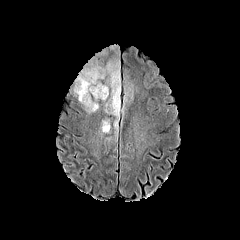
FLAIR MR.
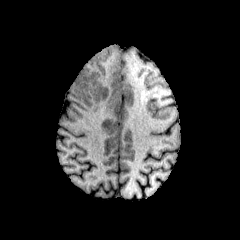
Same slice, T1-weighted MRI.
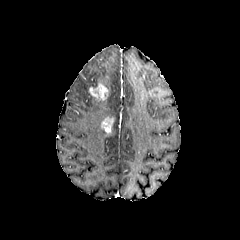
Post-contrast T1-weighted MRI of the same slice.
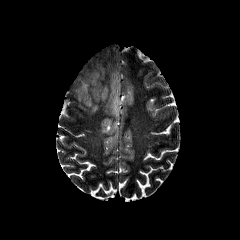
Same slice, T2-weighted magnetic resonance.
2 edema regions are located at [x1=74, y1=63, x2=105, y2=111], [x1=105, y1=60, x2=126, y2=140]. 2 enhancing tumor regions are located at [x1=89, y1=82, x2=108, y2=100], [x1=101, y1=117, x2=113, y2=134].